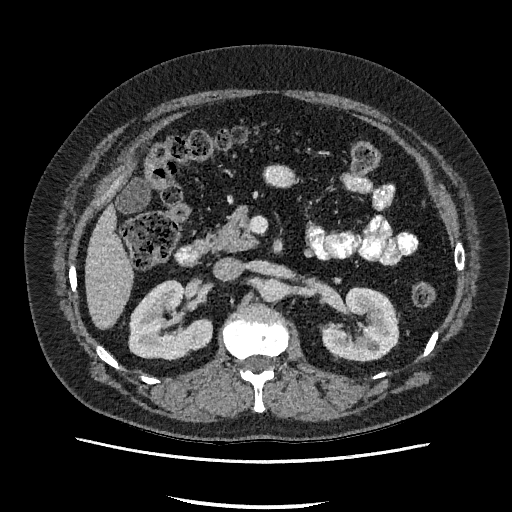 Computed tomography | Liver

* liver: x1=85 y1=205 x2=134 y2=328
* kidney: x1=323 y1=288 x2=397 y2=360, x1=130 y1=281 x2=211 y2=358